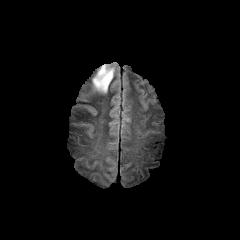
FLAIR MR image.
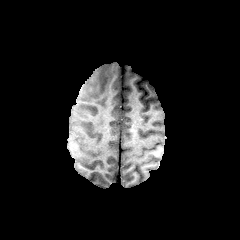
T1-weighted MRI.
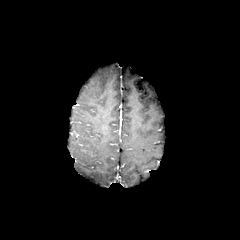
Post-contrast T1-weighted MRI.
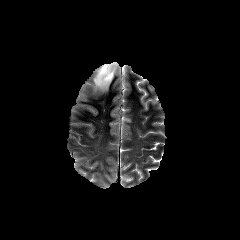
T2-weighted MR of the same slice.
The edema is at 93:64:114:91.